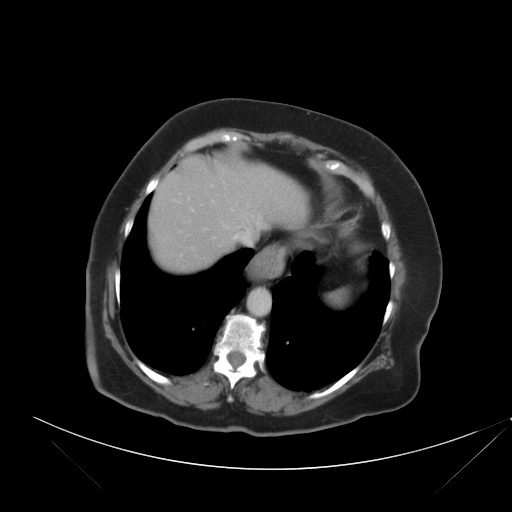
CT scan slice
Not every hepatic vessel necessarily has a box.
hepatic_vessel:
  - 224:225:228:228
  - 256:216:261:225
  - 231:229:251:242
  - 191:209:193:210